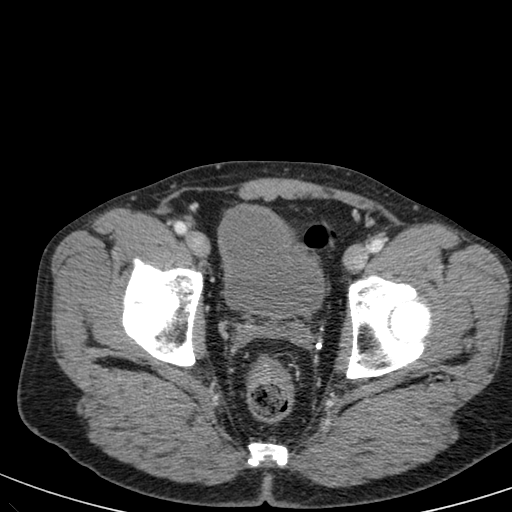

CT image, Pelvis, 512x512 px
urinary bladder: 219:204:322:319